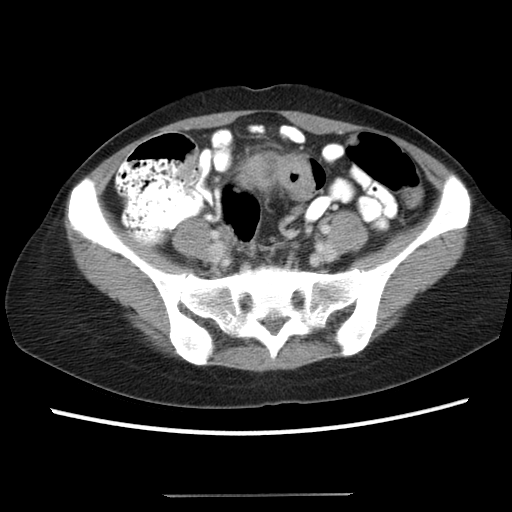

Computed tomography | 512x512 px

* colon tumor: bbox=[236, 153, 314, 199]